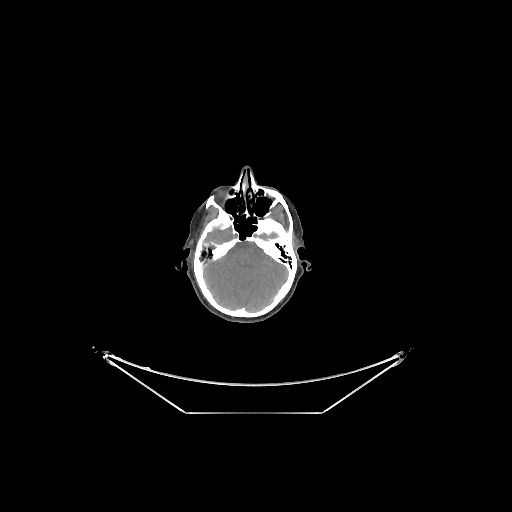 CT image
• brain: 202:227:237:250, 199:241:288:312, 253:232:277:240